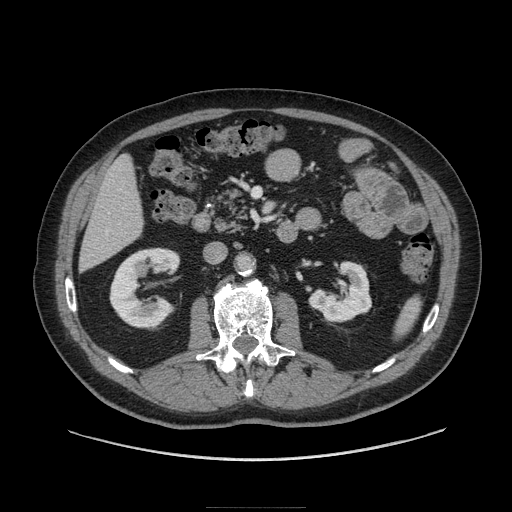 CT image; Image size 512x512

{
  "pancreas": [
    "[212,186,248,233]"
  ]
}